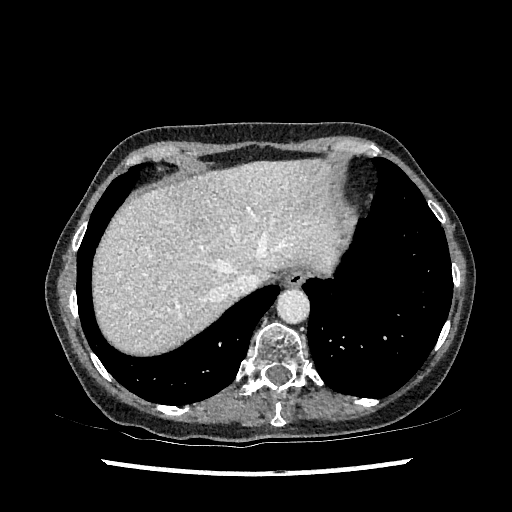

CT image. Liver — bbox=[93, 160, 341, 352].